Computed tomography | Field of view 388 mm wide, 0.70 mm slice spacing | Pelvis | Slice 206/733 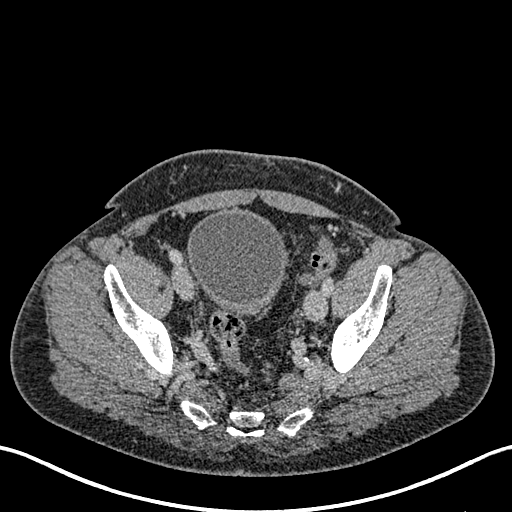
The urinary bladder is located at left=188, top=212, right=288, bottom=318.